CT | Slice index 95 | Abdomen 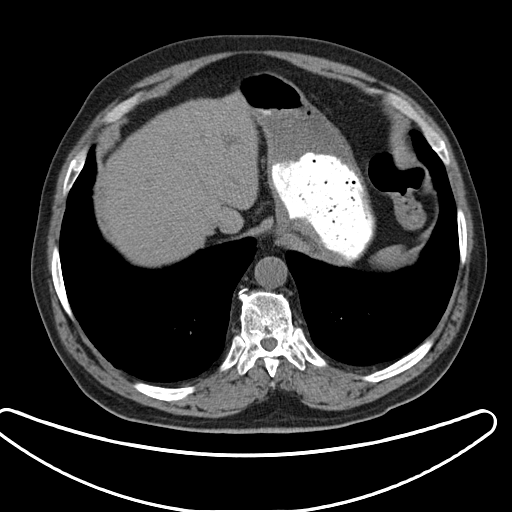

The spleen is located at [374, 249, 402, 265].